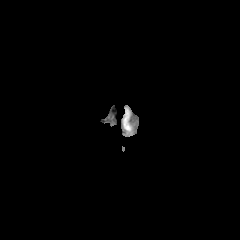
FLAIR MR image.
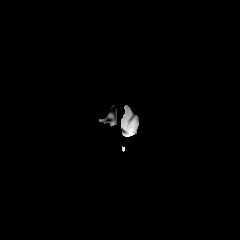
T1-weighted MR.
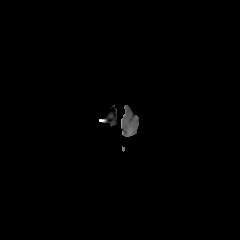
Post-contrast T1-weighted MR.
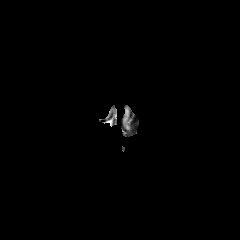
T2-weighted MRI.
Head
{
  "edema": [
    "124,107,130,129"
  ]
}